CT 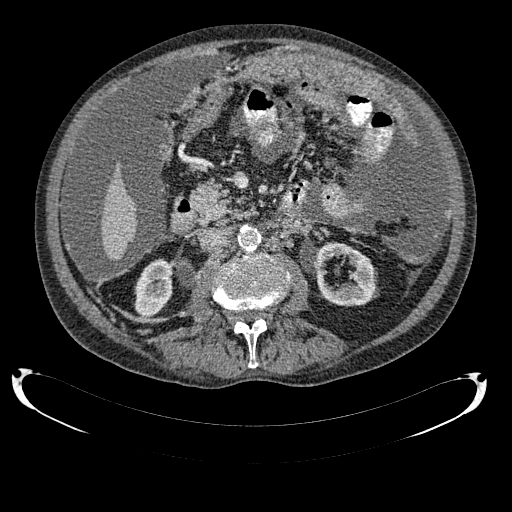 Annotated regions:
• kidney: 135:259:171:318, 314:243:375:305
• liver: 100:163:136:260